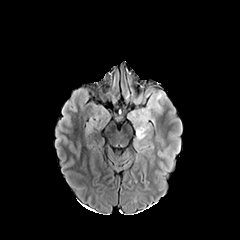
FLAIR MR image.
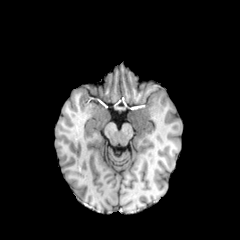
T1-weighted MRI.
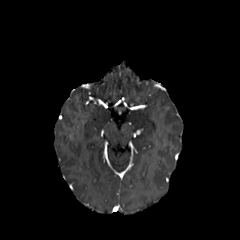
Post-contrast T1-weighted MR.
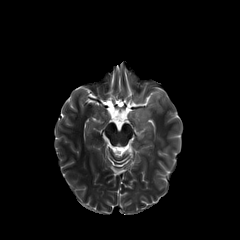
Same slice, T2-weighted MRI.
Brain
3 edema regions are bounded by [121,77,129,100], [129,83,151,103], [128,94,161,153].